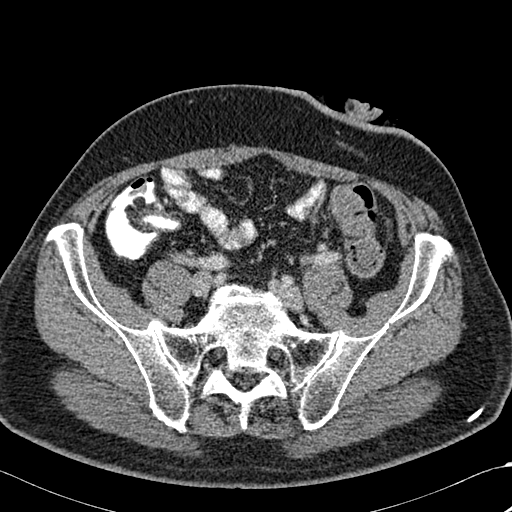

Computed tomography | Image size 512x512

bone:
  - 47, 223, 451, 430